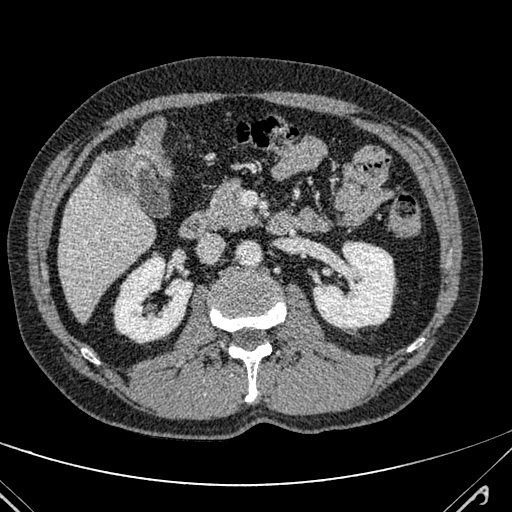
CT; Image size 512x512; Liver

Liver = box(59, 156, 152, 320).
Hepatic lesion = box(97, 118, 172, 196).